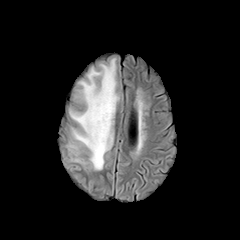
FLAIR MRI.
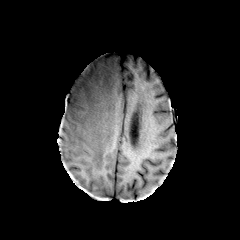
T1-weighted MRI.
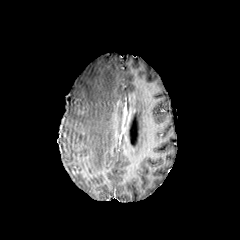
Same slice, post-contrast T1-weighted MR image.
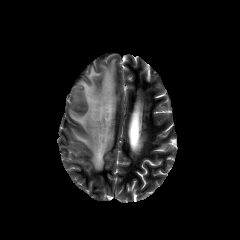
T2-weighted MR image of the same slice.
Edema: x1=70, y1=58, x2=118, y2=170.